FLAIR MR image.
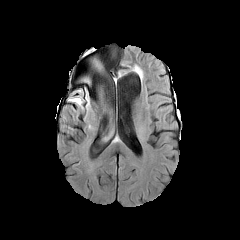
T1-weighted MRI.
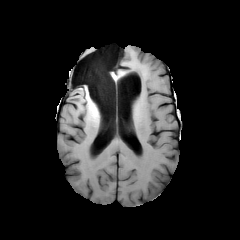
Post-contrast T1-weighted MR image.
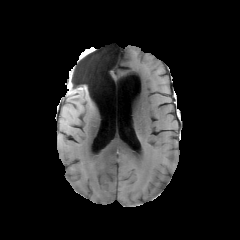
T2-weighted MR.
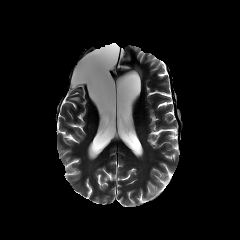
240x240
Edema — bbox=[68, 88, 84, 106].